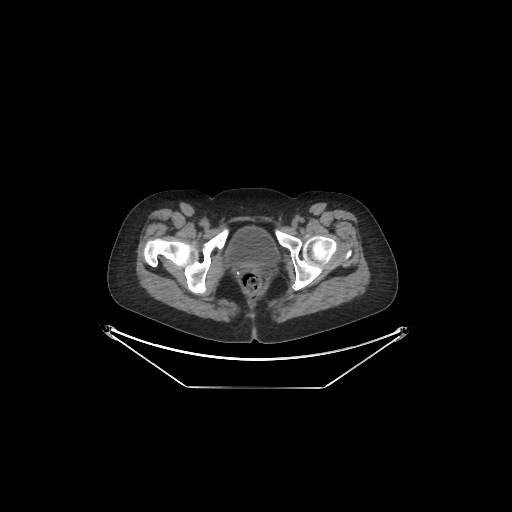 Lower abdomen, CT slice
{
  "urinary_bladder": [
    "(222,225,280,269)"
  ]
}